Computed tomography. Field of view 382 mm wide, 0.70 mm slice spacing.

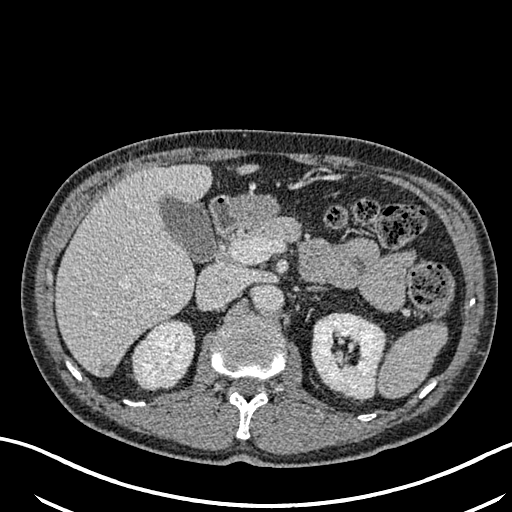
Focal liver lesion at (left=99, top=360, right=115, bottom=375).
Liver at (left=56, top=166, right=210, bottom=375).
Kidney at (left=133, top=322, right=193, bottom=386), (left=312, top=314, right=384, bottom=394).